Computed tomography; Field of view 700 mm wide, 3.27 mm slice spacing; Slice 527 of 536
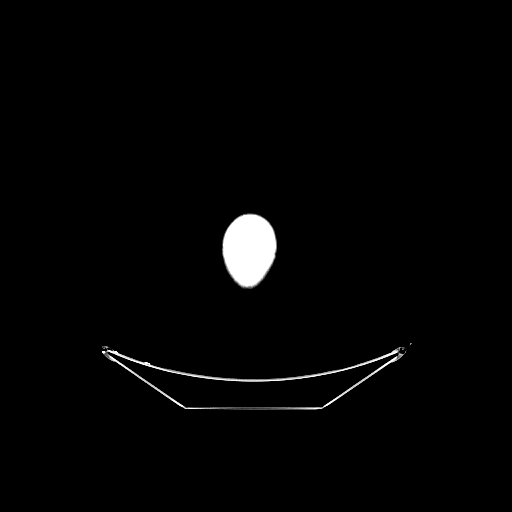 bone: box(223, 214, 275, 286)